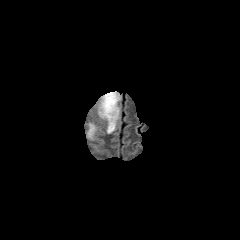
FLAIR MR.
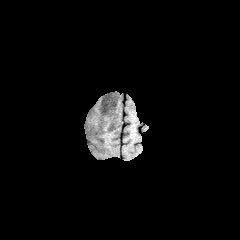
T1-weighted magnetic resonance.
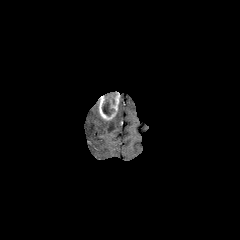
Post-contrast T1-weighted magnetic resonance.
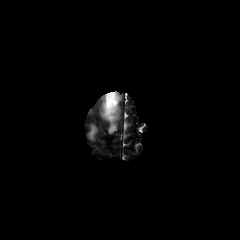
Same slice, T2-weighted magnetic resonance.
240x240 | Head
edema:
  - 86 122 97 140
  - 106 104 120 134
non-enhancing_tumor_core:
  - 103 102 112 115
enhancing_tumor:
  - 99 92 119 119